Abdomen | CT scan slice | Field of view 403x403 mm | Slice 587 of 751
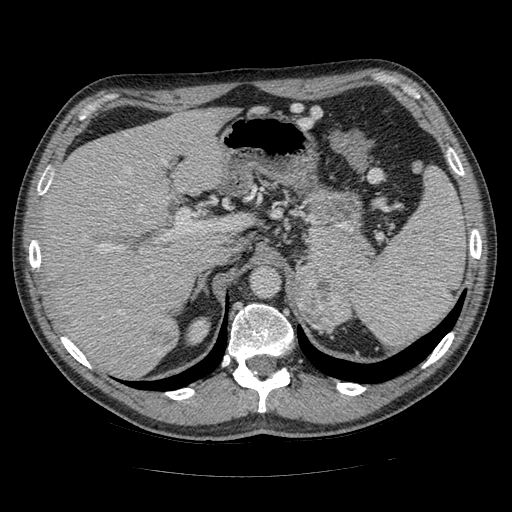

2 pancreas regions appear at box(293, 279, 300, 314); box(303, 226, 372, 290). The pancreatic tumor lies within box(295, 266, 352, 330).